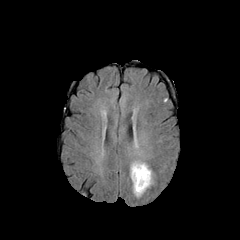
FLAIR MR.
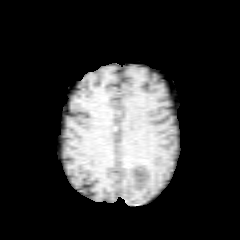
T1-weighted MR.
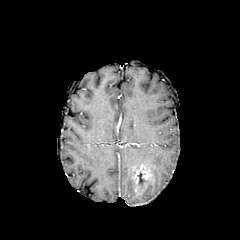
Post-contrast T1-weighted MR.
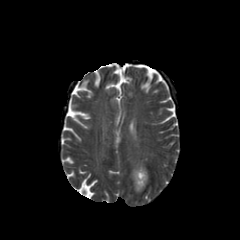
T2-weighted MR image.
Head
Enhancing tumor at box(135, 167, 147, 183).
Edema at box(130, 161, 151, 196).
Non-enhancing tumor core at box(138, 173, 143, 184).